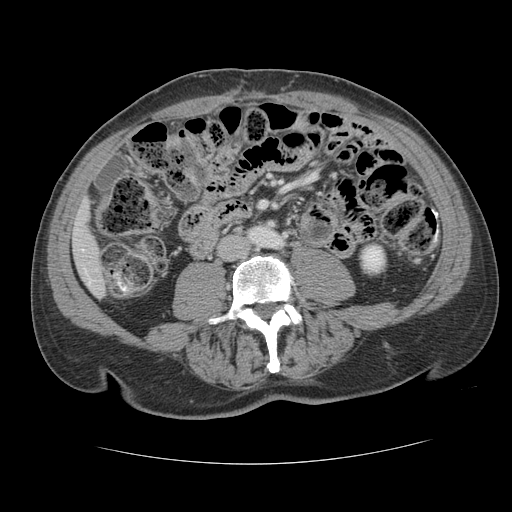

CT image | 512x512
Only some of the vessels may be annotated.
hepatic_vessel:
  - x1=84, y1=269, x2=86, y2=272
  - x1=89, y1=279, x2=91, y2=283